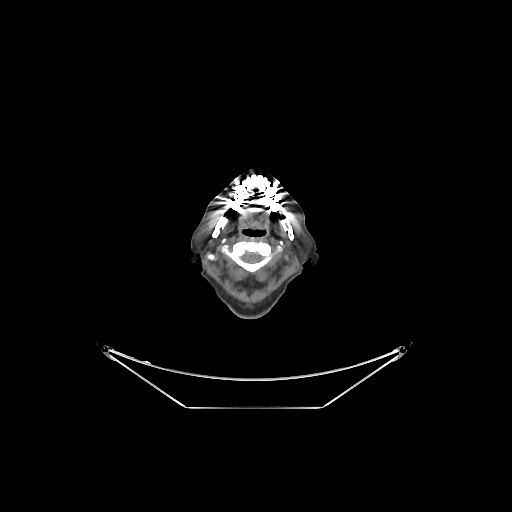 CT | 512x512
bone: (x1=230, y1=174, x2=293, y2=240), (x1=212, y1=215, x2=227, y2=237), (x1=222, y1=237, x2=281, y2=272)